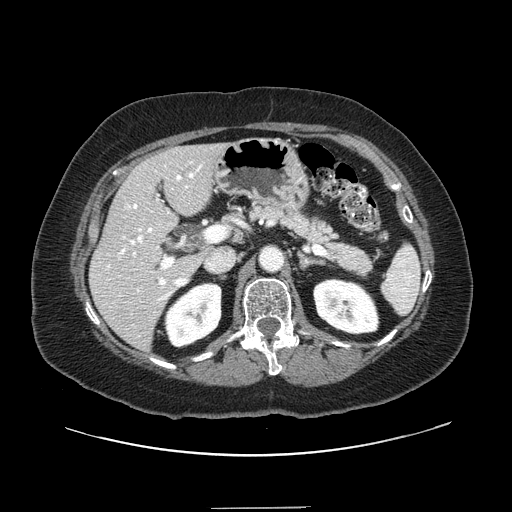
Image size 512x512, Abdomen, CT image
The pancreas is located at 246:200:372:278.